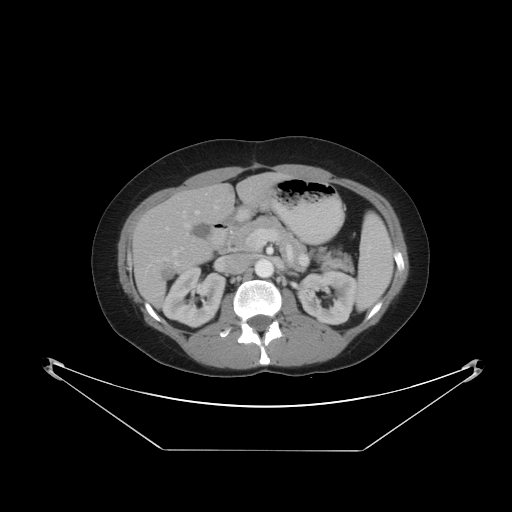

Image size 512x512; CT

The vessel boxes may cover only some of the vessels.
liver_tumor:
  - (left=161, top=262, right=180, bottom=284)
hepatic_vessel:
  - (left=163, top=257, right=167, bottom=260)
  - (left=214, top=204, right=218, bottom=208)
  - (left=182, top=212, right=185, bottom=217)
  - (left=166, top=228, right=168, bottom=229)
  - (left=216, top=200, right=217, bottom=201)
  - (left=174, top=261, right=178, bottom=264)
  - (left=195, top=211, right=198, bottom=213)
  - (left=184, top=223, right=189, bottom=227)
  - (left=180, top=247, right=182, bottom=249)
  - (left=172, top=250, right=177, bottom=255)